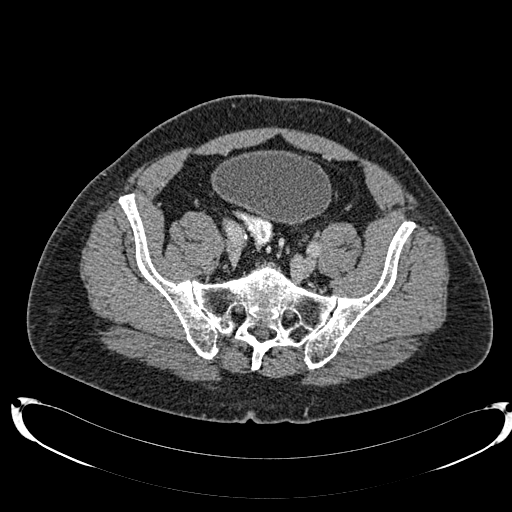
CT slice.
Annotated regions:
- urinary bladder: [213,150,331,224]